MRI | Hippocampus 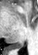 <segmentation>
  <posterior_hippocampus>bbox=[11, 42, 23, 47]</posterior_hippocampus>
</segmentation>